Slice 252 of 761 | CT slice 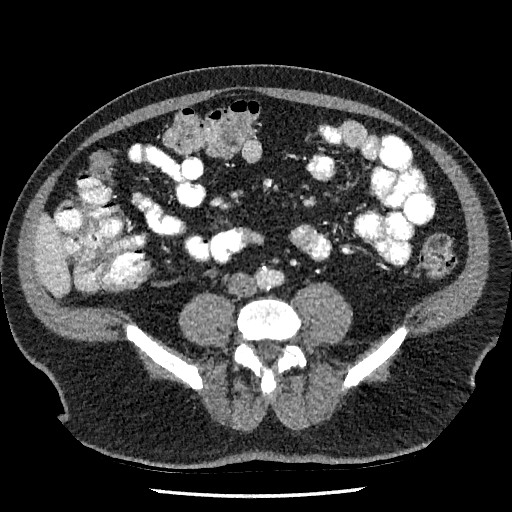
Liver: <box>36,215,69,294</box>.